FLAIR magnetic resonance.
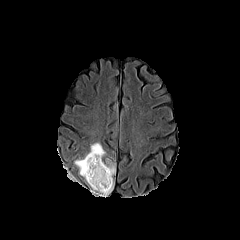
T1-weighted MRI.
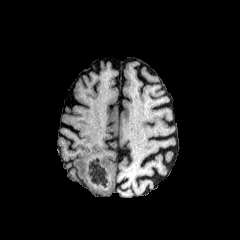
Post-contrast T1-weighted MR.
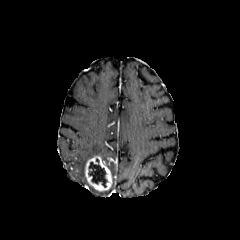
T2-weighted MR image.
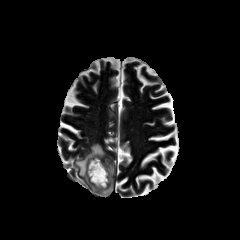
240x240; Brain
{
  "enhancing_tumor": [
    "84, 155, 112, 191"
  ],
  "non-enhancing_tumor_core": [
    "88, 158, 108, 187"
  ],
  "edema": [
    "92, 183, 113, 197",
    "75, 144, 104, 177"
  ]
}